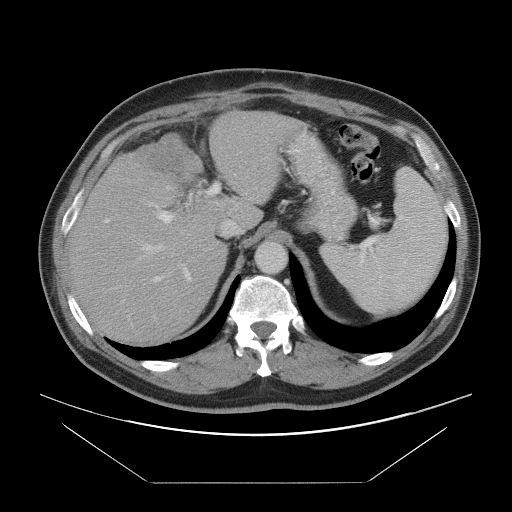

CT image
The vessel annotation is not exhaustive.
The liver tumor is at 141,141,180,176. 9 hepatic vessel regions are located at 149,202,157,206; 184,264,190,280; 155,249,159,250; 149,250,151,252; 153,276,160,281; 142,246,145,249; 158,211,172,222; 154,246,156,247; 105,219,108,221.